FLAIR magnetic resonance.
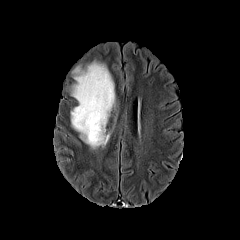
T1-weighted MR.
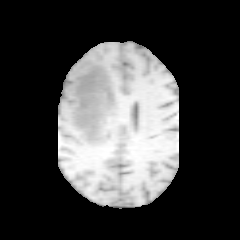
Post-contrast T1-weighted MR image.
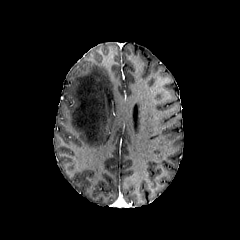
T2-weighted MR image.
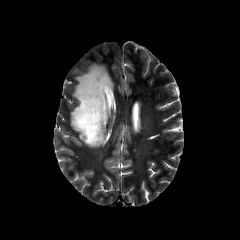
Head
Edema — x1=71, y1=61, x2=115, y2=149.